Abdomen; CT scan slice; Slice index 59

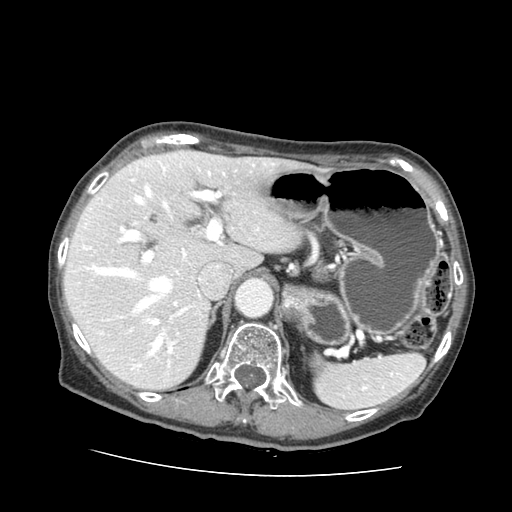

The pancreas appears at region(312, 257, 336, 286).